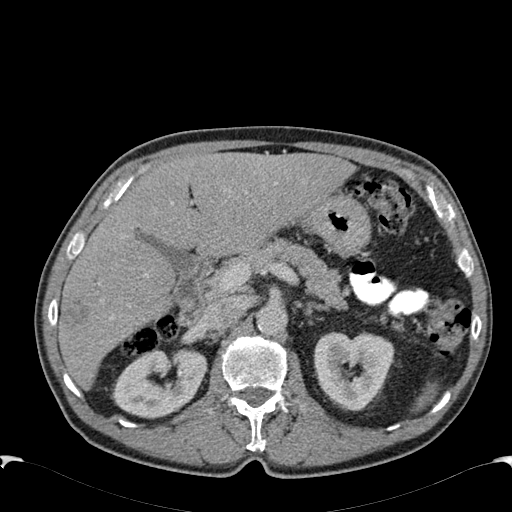 Computed tomography | 512x512 | Liver
Annotated regions:
• focal liver lesion: [68,301,90,322]
• kidney: [114,350,206,417], [315,333,393,409]
• liver: [59,152,354,387]